Slice index 69
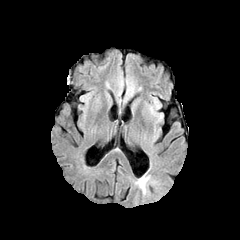
FLAIR magnetic resonance.
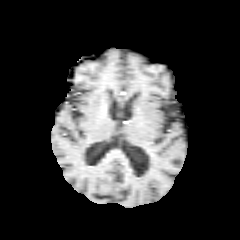
T1-weighted MR.
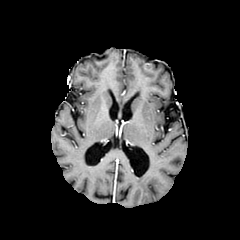
Same slice, post-contrast T1-weighted MR.
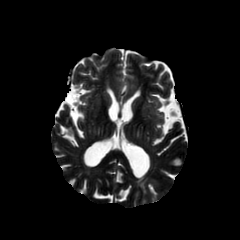
T2-weighted MRI.
<segmentation>
  <edema>[x1=141, y1=176, x2=149, y2=187]</edema>
</segmentation>